240x240; Brain; Slice 65/155
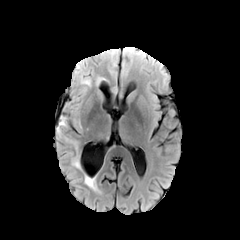
FLAIR MR.
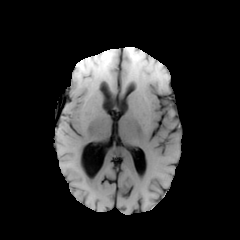
T1-weighted magnetic resonance of the same slice.
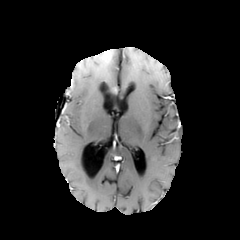
Post-contrast T1-weighted MR of the same slice.
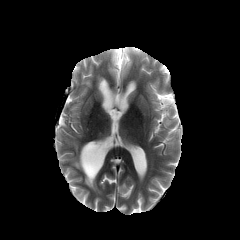
Same slice, T2-weighted MR image.
edema: (left=84, top=175, right=96, bottom=189), (left=57, top=116, right=66, bottom=133)